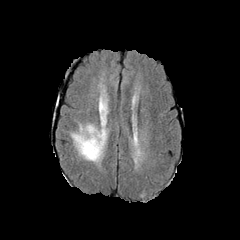
FLAIR magnetic resonance.
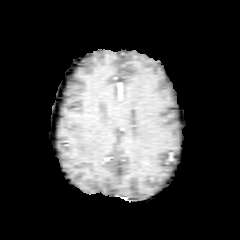
T1-weighted MR image.
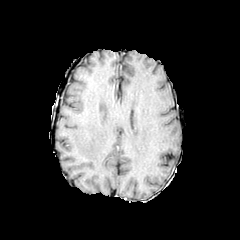
Post-contrast T1-weighted MRI.
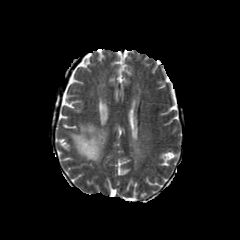
T2-weighted MR image.
240x240; Brain
Edema — (x1=71, y1=123, x2=106, y2=161).